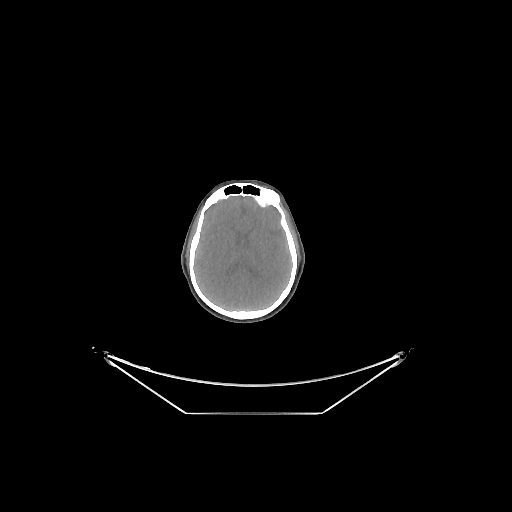 Computed tomography; Image size 512x512; Brain
{
  "brain": [
    "193, 196, 292, 310"
  ]
}